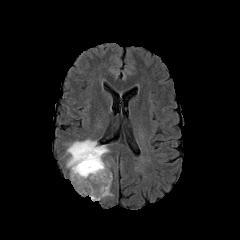
FLAIR MR image.
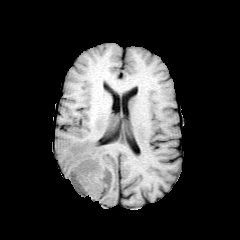
T1-weighted MR image of the same slice.
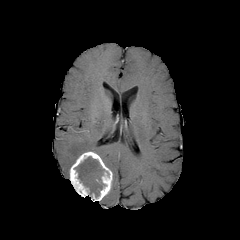
Same slice, post-contrast T1-weighted MRI.
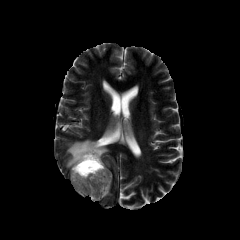
T2-weighted MR image of the same slice.
Brain
enhancing_tumor:
  - box(70, 152, 112, 201)
non-enhancing_tumor_core:
  - box(75, 156, 103, 196)
edema:
  - box(66, 139, 109, 168)